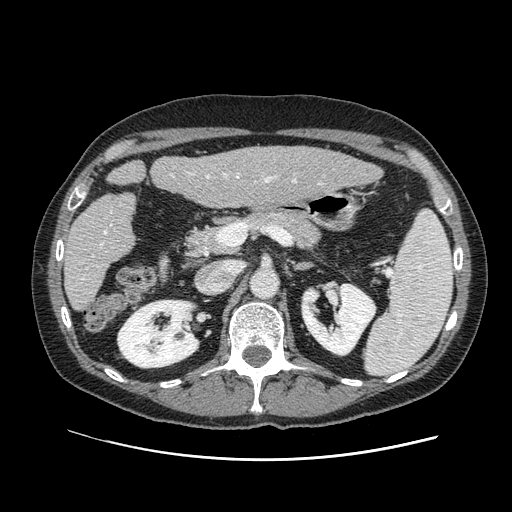

512x512. Computed tomography. 2 pancreas regions are bounded by (x1=242, y1=209, x2=320, y2=247), (x1=193, y1=229, x2=231, y2=254).